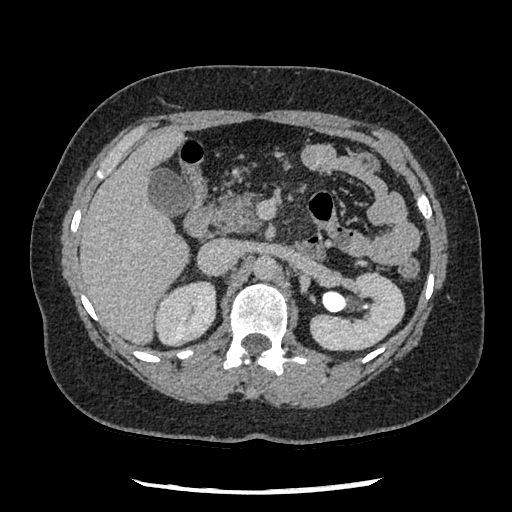 Abdomen | CT slice | Image size 512x512

Segmented structures:
• pancreas: (left=214, top=192, right=261, bottom=232)